CT scan slice

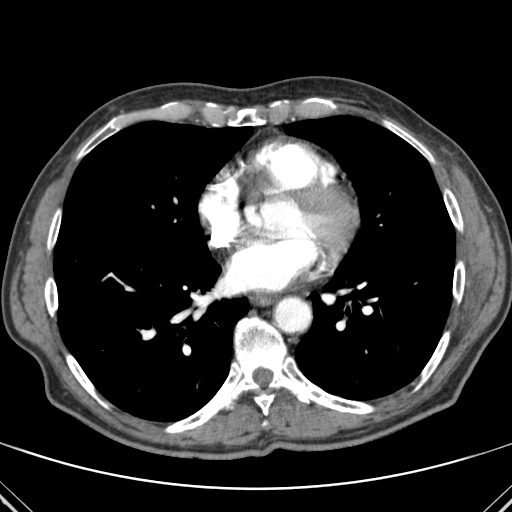

Segmented structures:
• lung: box=[283, 116, 455, 400]; box=[54, 121, 252, 421]
• bone: box=[305, 98, 335, 107]; box=[384, 121, 434, 161]; box=[254, 393, 274, 415]; box=[453, 261, 464, 302]; box=[165, 318, 373, 432]; box=[44, 278, 57, 315]; box=[77, 118, 120, 158]; box=[207, 103, 266, 126]; box=[415, 332, 449, 389]; box=[66, 355, 106, 407]; box=[444, 189, 462, 230]; box=[47, 210, 60, 249]